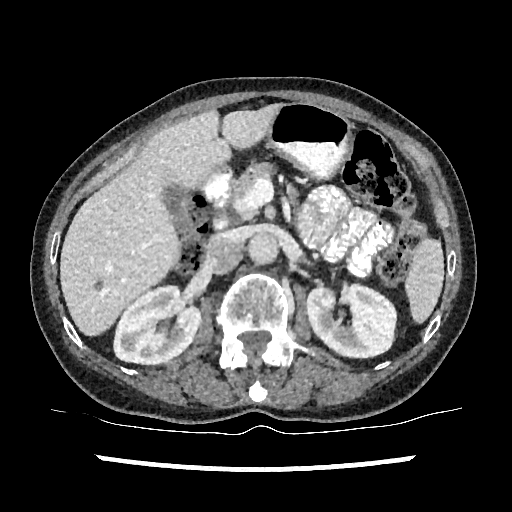
512x512; CT slice; Abdomen
2 kidney regions are bounded by 114,287,200,363; 308,284,395,357. The liver lesion is at 95,281,103,290. The liver is located at 62,105,280,335.